Pelvis; Slice 11 of 20; Image width 200 mm
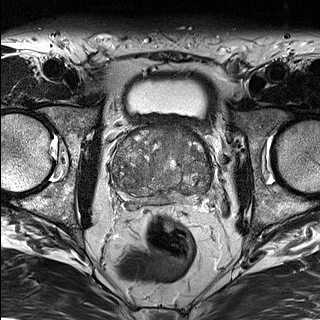
T2-weighted MR image.
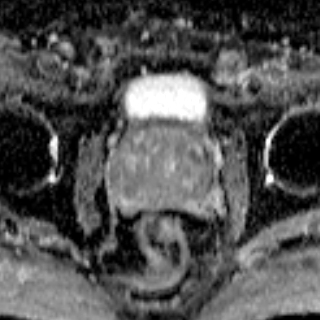
Same slice, ADC MRI.
prostate_transition_zone:
  - (112,128,209,196)
prostate_peripheral_zone:
  - (118,186,208,204)